Brain, 240x240 px, Slice index 70
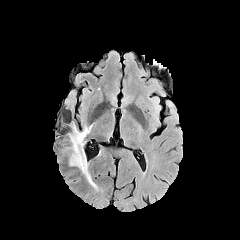
FLAIR MR.
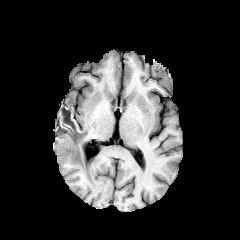
T1-weighted MRI.
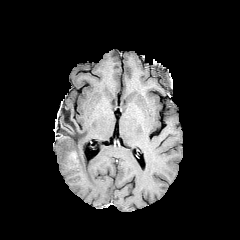
Post-contrast T1-weighted MR image.
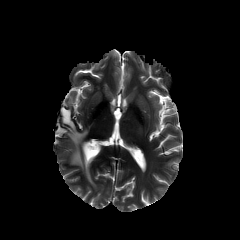
T2-weighted MRI of the same slice.
Non-enhancing tumor core at [x1=69, y1=151, x2=79, y2=164].
Edema at [x1=64, y1=124, x2=97, y2=188].